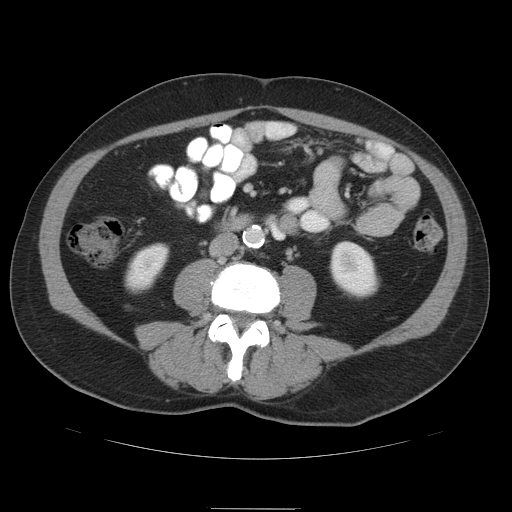
Computed tomography
{
  "pancreas": [
    "(235,215,247,227)"
  ]
}